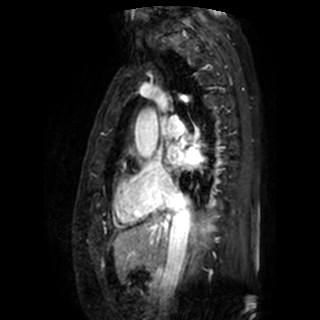

MRI
Left atrium = 168, 146, 202, 169.